MRI slice

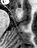
{
  "anterior_hippocampus": [
    "17:8:19:11"
  ]
}